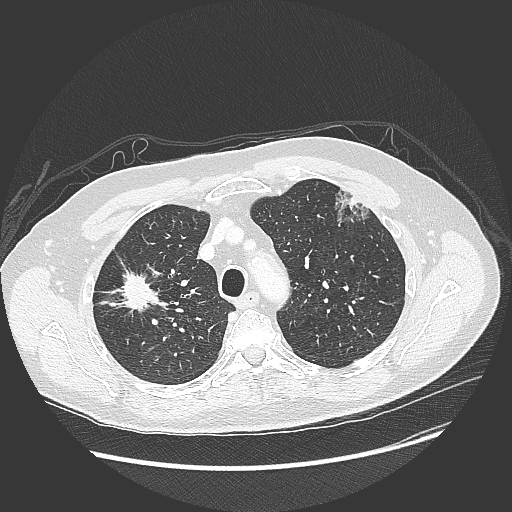

Chest; CT slice
<segmentation>
  <lung_tumor>(x1=93, y1=255, x2=169, y2=320)</lung_tumor>
</segmentation>